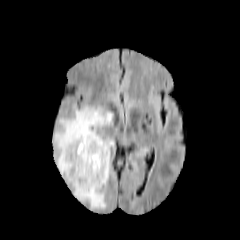
FLAIR MRI.
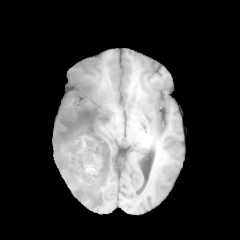
T1-weighted magnetic resonance of the same slice.
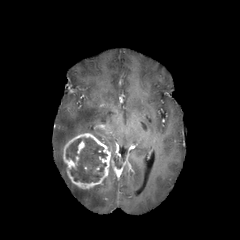
Post-contrast T1-weighted MR image of the same slice.
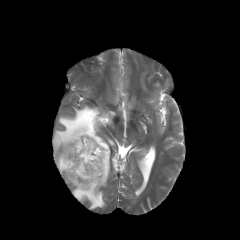
T2-weighted MRI.
Head
Enhancing tumor: bounding box bbox(77, 139, 85, 154); bbox(63, 133, 111, 188).
Edema: bounding box bbox(53, 104, 113, 209).
Non-enhancing tumor core: bounding box bbox(65, 138, 82, 163); bbox(69, 138, 108, 183).